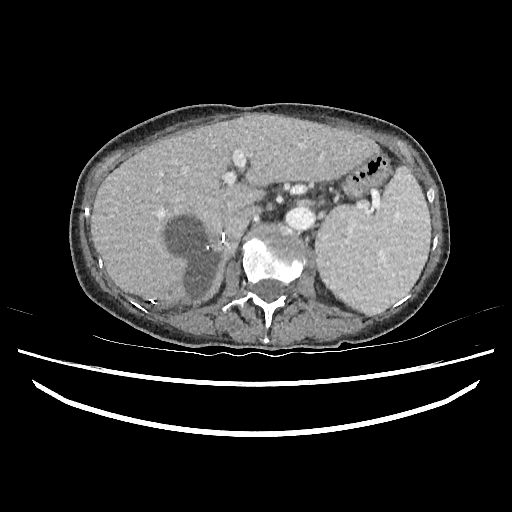
512x512. Liver. CT image.

Focal liver lesion — 166:216:218:295.
Liver — 91:115:375:305.